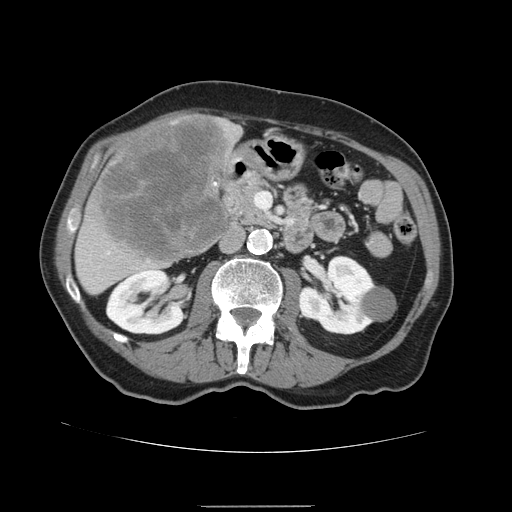 CT scan slice; Abdomen
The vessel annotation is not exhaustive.
Liver tumor: bounding box bbox(94, 117, 230, 263).